Slice 71/155, Brain
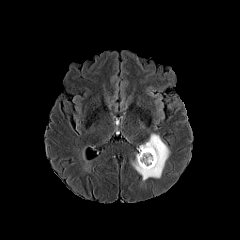
FLAIR magnetic resonance.
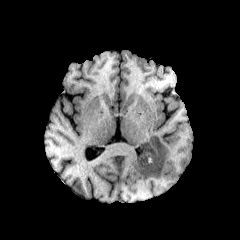
Same slice, T1-weighted magnetic resonance.
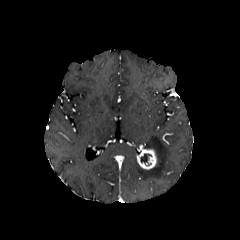
Post-contrast T1-weighted magnetic resonance of the same slice.
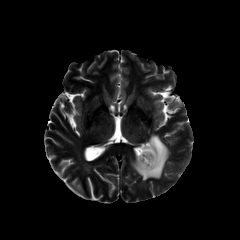
T2-weighted MR image.
Annotated regions:
• edema: (left=132, top=133, right=169, bottom=180)
• enhancing tumor: (left=137, top=150, right=156, bottom=168)
• non-enhancing tumor core: (left=139, top=153, right=152, bottom=165)